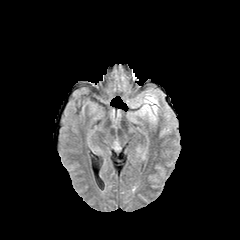
FLAIR MRI.
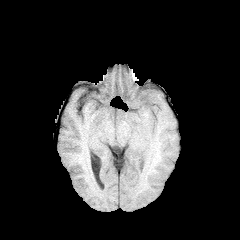
T1-weighted magnetic resonance of the same slice.
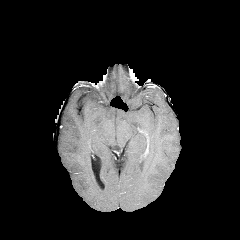
Same slice, post-contrast T1-weighted MR image.
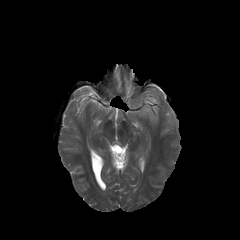
T2-weighted MR image of the same slice.
<segmentation>
  <edema>[144, 97, 156, 109]</edema>
</segmentation>